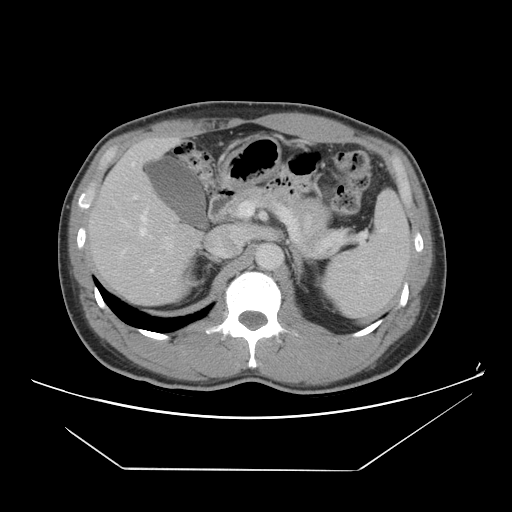

CT | Abdomen | 512x512

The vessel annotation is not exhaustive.
8 hepatic vessel regions are bounded by 121:251:124:255, 141:211:146:222, 165:236:169:239, 140:228:146:235, 133:195:137:198, 150:269:153:272, 149:236:151:238, 162:244:172:253.